CT slice | Image size 512x512

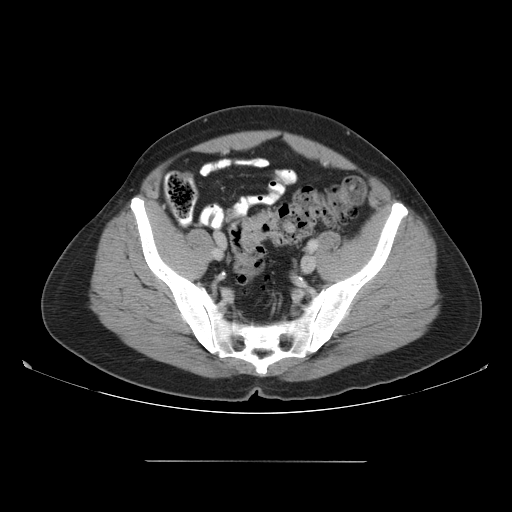

Segmented structures:
- colon tumor: region(240, 211, 280, 246)